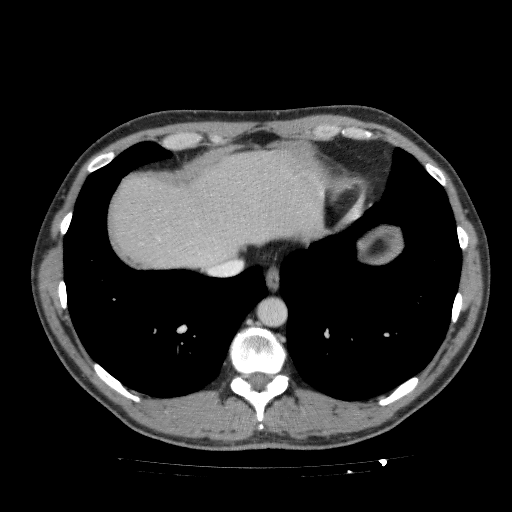 CT image

Liver — <bbox>108, 150, 324, 269</bbox>.